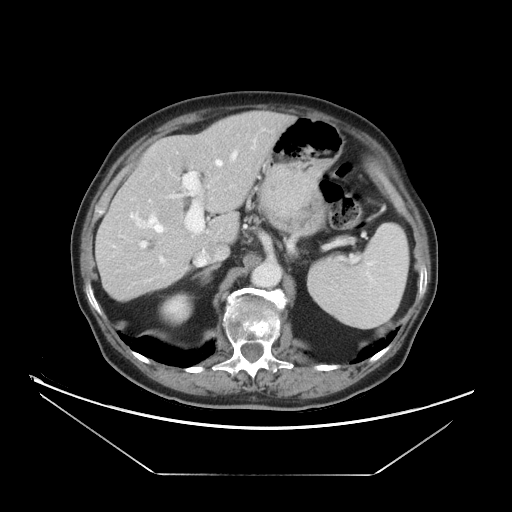
Image size 512x512, Computed tomography, Liver
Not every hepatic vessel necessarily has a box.
7 hepatic vessel regions are bounded by 169 195 181 197, 139 242 146 247, 215 159 223 166, 131 214 162 232, 159 256 164 262, 230 149 237 161, 184 177 193 194.